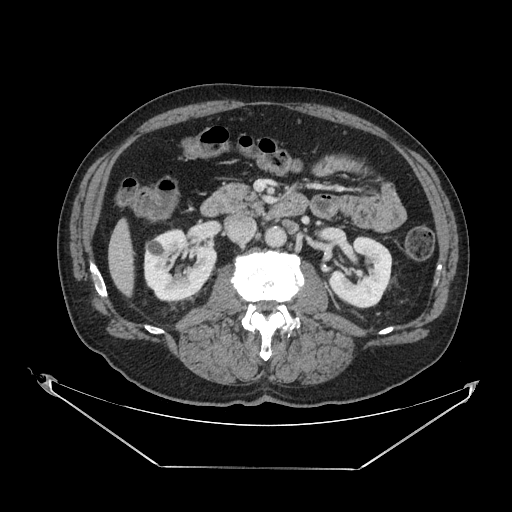
Abdomen | Computed tomography | 512x512
Pancreas = x1=213, y1=182, x2=265, y2=217.